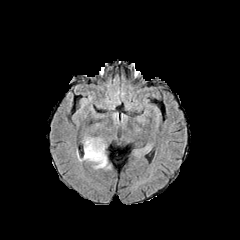
FLAIR magnetic resonance.
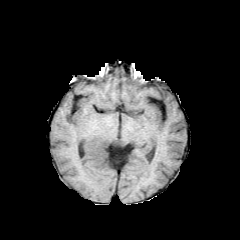
T1-weighted magnetic resonance.
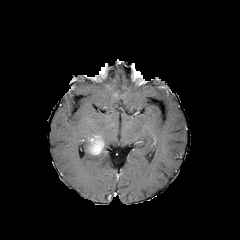
Post-contrast T1-weighted MR.
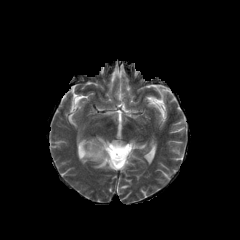
T2-weighted MR.
Head
The edema is bounded by [x1=79, y1=138, x2=111, y2=169]. The enhancing tumor is at [x1=86, y1=136, x2=106, y2=155].